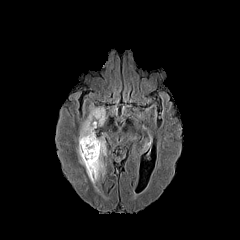
FLAIR magnetic resonance.
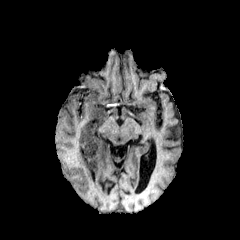
T1-weighted magnetic resonance.
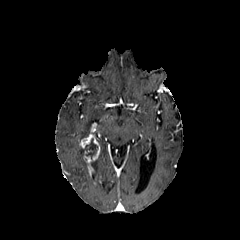
Post-contrast T1-weighted MR.
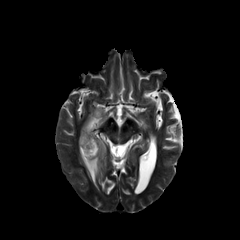
T2-weighted MR.
Image size 240x240
Non-enhancing tumor core: bounding box <box>82,138,99,161</box>.
Enhancing tumor: bounding box <box>86,146,100,163</box>, <box>80,134,97,149</box>.
Edema: bounding box <box>91,138,106,180</box>, <box>76,146,93,183</box>, <box>78,103,106,140</box>.